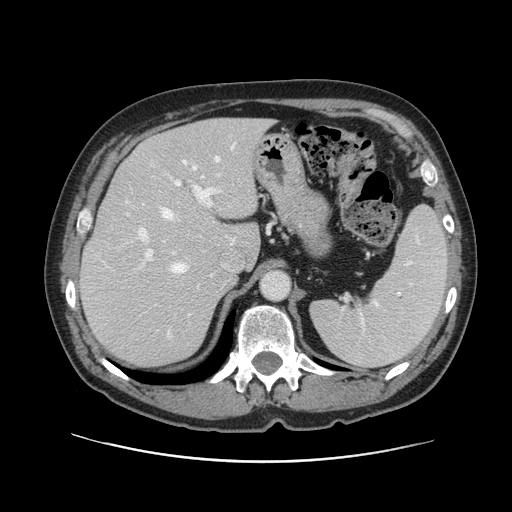 Liver. 512x512 px. CT image.
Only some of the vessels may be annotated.
14 hepatic vessel regions appear at {"x1": 193, "y1": 166, "x2": 195, "y2": 169}, {"x1": 168, "y1": 331, "x2": 169, "y2": 335}, {"x1": 172, "y1": 179, "x2": 180, "y2": 185}, {"x1": 171, "y1": 263, "x2": 185, "y2": 272}, {"x1": 231, "y1": 144, "x2": 234, "y2": 148}, {"x1": 183, "y1": 160, "x2": 186, "y2": 163}, {"x1": 195, "y1": 186, "x2": 213, "y2": 206}, {"x1": 201, "y1": 176, "x2": 203, "y2": 177}, {"x1": 215, "y1": 156, "x2": 219, "y2": 161}, {"x1": 161, "y1": 208, "x2": 172, "y2": 218}, {"x1": 138, "y1": 228, "x2": 147, "y2": 240}, {"x1": 144, "y1": 249, "x2": 152, "y2": 260}, {"x1": 220, "y1": 190, "x2": 221, "y2": 191}, {"x1": 172, "y1": 251, "x2": 174, "y2": 253}.